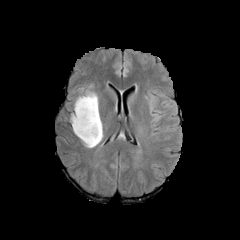
FLAIR magnetic resonance.
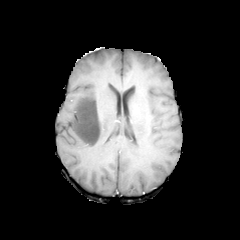
T1-weighted MRI of the same slice.
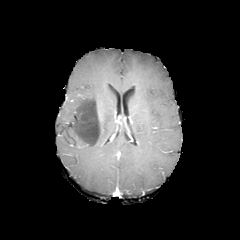
Post-contrast T1-weighted magnetic resonance.
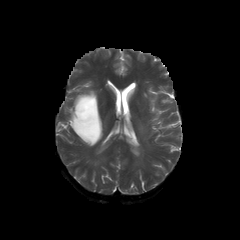
T2-weighted MR image.
Brain
3 edema regions appear at [148,97,161,122], [78,88,99,109], [68,96,105,149]. The non-enhancing tumor core appears at [74,94,100,141].